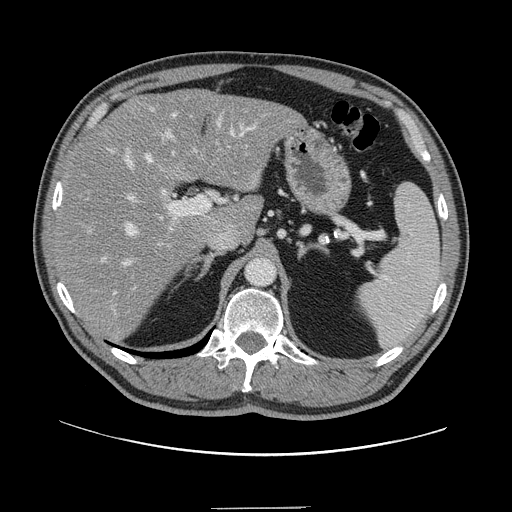

Computed tomography, Abdomen
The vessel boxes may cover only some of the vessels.
[15/22] hepatic vessel: l=150, t=108, r=153, b=111; l=218, t=116, r=222, b=126; l=230, t=129, r=233, b=134; l=163, t=191, r=166, b=195; l=173, t=114, r=176, b=116; l=128, t=195, r=134, b=201; l=167, t=193, r=223, b=219; l=240, t=124, r=256, b=135; l=113, t=292, r=116, b=295; l=108, t=149, r=113, b=152; l=125, t=224, r=137, b=235; l=164, t=131, r=172, b=137; l=146, t=154, r=151, b=162; l=125, t=151, r=133, b=167; l=122, t=261, r=130, b=265